FLAIR MR image.
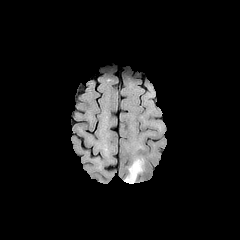
T1-weighted MRI.
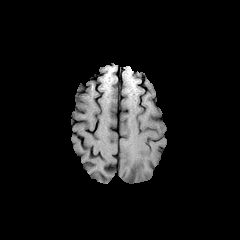
Post-contrast T1-weighted magnetic resonance.
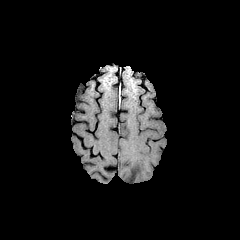
T2-weighted MRI.
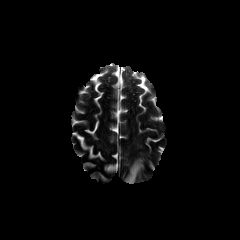
Brain.
Edema at (x1=124, y1=160, x2=141, y2=183).